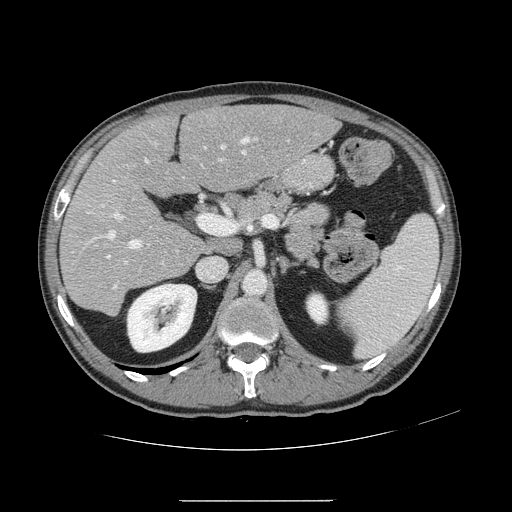
512x512 | CT | Abdomen

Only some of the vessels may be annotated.
13 hepatic vessel regions are located at x1=129, y1=240, x2=140, y2=248; x1=114, y1=282, x2=118, y2=288; x1=114, y1=212, x2=124, y2=219; x1=145, y1=159, x2=147, y2=161; x1=221, y1=145, x2=224, y2=148; x1=153, y1=141, x2=157, y2=145; x1=200, y1=215, x2=202, y2=226; x1=241, y1=137, x2=256, y2=143; x1=83, y1=231, x2=114, y2=246; x1=242, y1=151, x2=245, y2=153; x1=125, y1=262, x2=126, y2=263; x1=204, y1=146, x2=205, y2=148; x1=107, y1=255, x2=109, y2=257.